Brain | Field of view 240 mm wide, 1.00 mm slice spacing
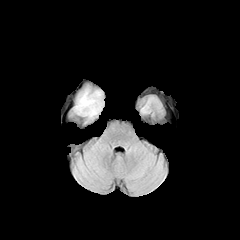
FLAIR MR image.
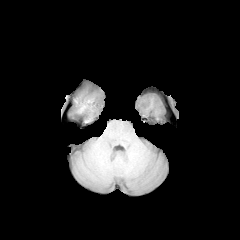
T1-weighted MR of the same slice.
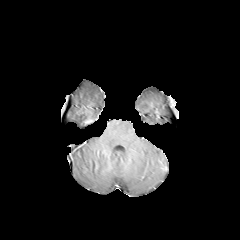
Post-contrast T1-weighted magnetic resonance.
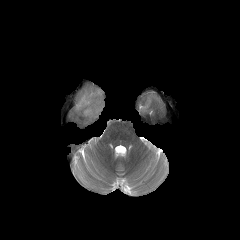
T2-weighted MR image of the same slice.
The edema appears at (74,87,103,118).